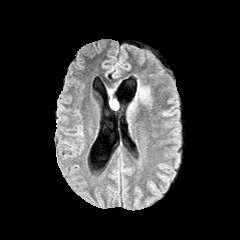
FLAIR MR image.
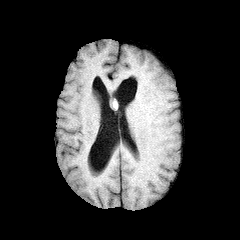
T1-weighted magnetic resonance.
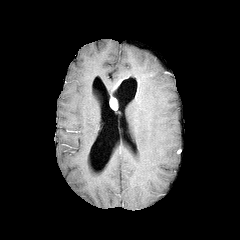
Same slice, post-contrast T1-weighted MR.
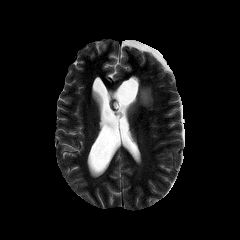
T2-weighted magnetic resonance.
Head
The edema is at left=128, top=79, right=151, bottom=107. The enhancing tumor is located at left=110, top=97, right=117, bottom=109.